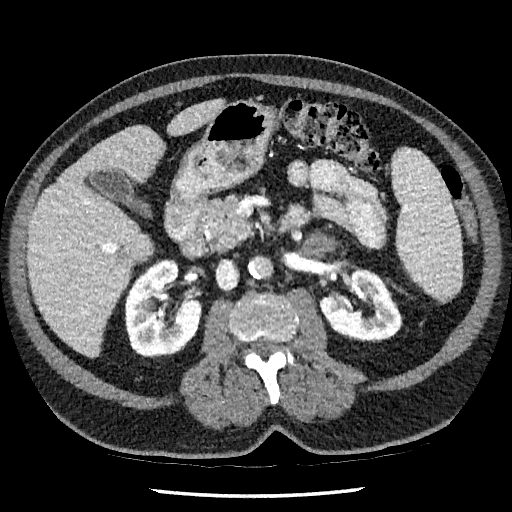 CT scan slice; 512x512

Kidney = <bbox>126, 261, 200, 355</bbox>, <bbox>320, 271, 400, 339</bbox>.
Focal liver lesion = <bbox>116, 252, 125, 259</bbox>.
Liver = <bbox>168, 100, 223, 134</bbox>, <bbox>28, 125, 163, 356</bbox>.